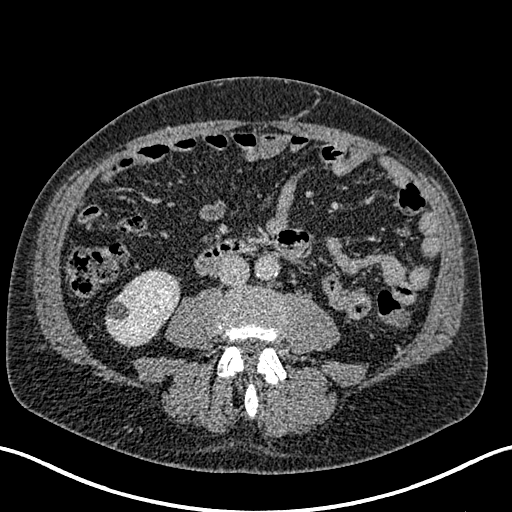
Abdomen | CT image
The kidney is at 107, 272, 179, 345.